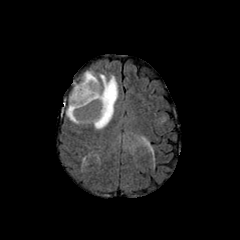
FLAIR MR image.
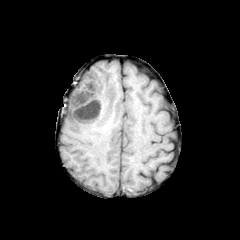
T1-weighted MRI.
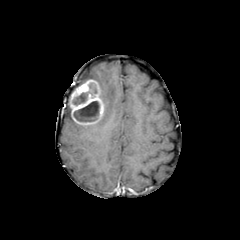
Post-contrast T1-weighted MR.
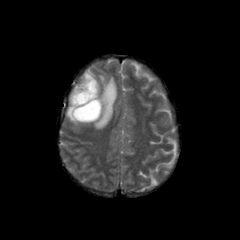
T2-weighted magnetic resonance of the same slice.
Image size 240x240
Segmented structures:
- enhancing tumor: (x1=69, y1=80, x2=103, y2=123)
- non-enhancing tumor core: (x1=73, y1=101, x2=99, y2=122), (x1=73, y1=82, x2=96, y2=104)
- edema: (x1=73, y1=71, x2=117, y2=129), (x1=66, y1=108, x2=79, y2=124)